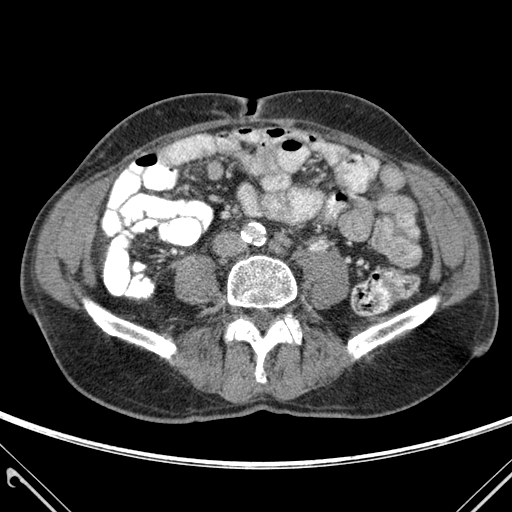

Computed tomography, 512x512

Bone: bounding box {"x1": 228, "y1": 256, "x2": 296, "y2": 307}, {"x1": 348, "y1": 298, "x2": 437, "y2": 357}, {"x1": 85, "y1": 301, "x2": 175, "y2": 358}, {"x1": 226, "y1": 315, "x2": 301, "y2": 382}.